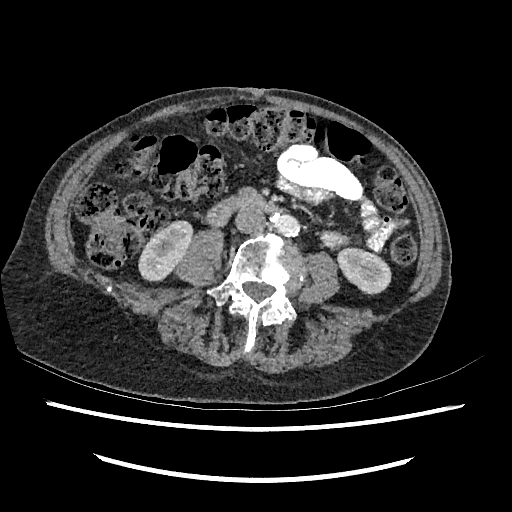
Computed tomography
• kidney: [x1=139, y1=223, x2=192, y2=280], [x1=338, y1=248, x2=390, y2=293]